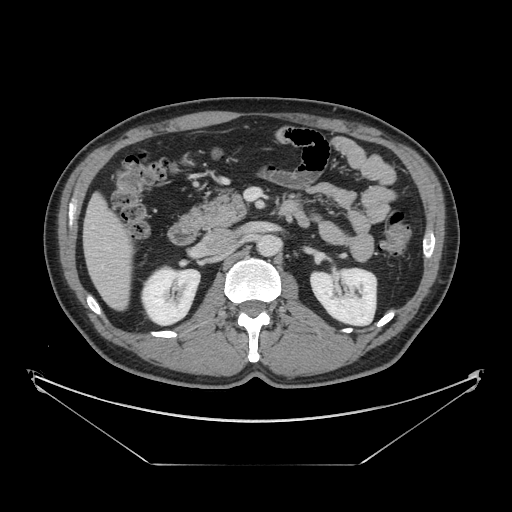 CT image. Image size 512x512.

pancreas:
  - (left=182, top=190, right=247, bottom=227)